Computed tomography | Abdomen
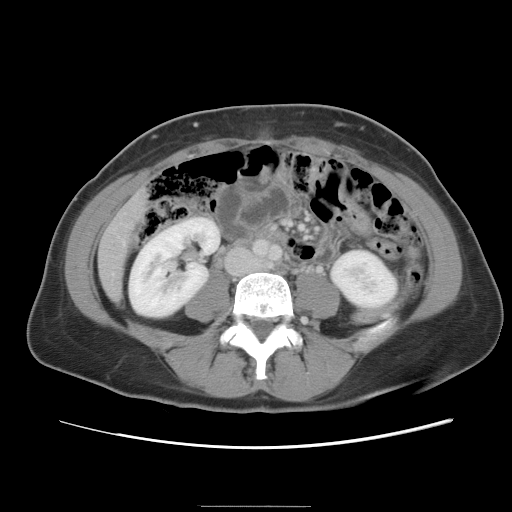 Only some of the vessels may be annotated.
The hepatic vessel lies within 121, 239, 123, 243.